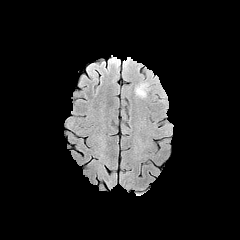
FLAIR MRI.
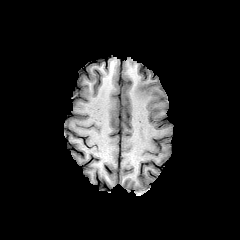
T1-weighted MR image of the same slice.
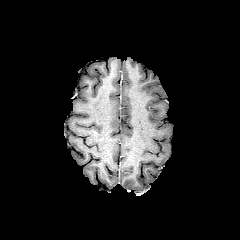
Post-contrast T1-weighted magnetic resonance of the same slice.
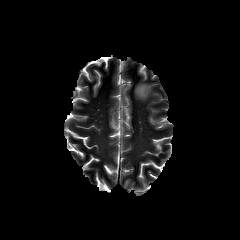
Same slice, T2-weighted MR.
Head.
Edema = [134,82,150,98].